Field of view 240 mm wide, 1.00 mm slice spacing. Brain.
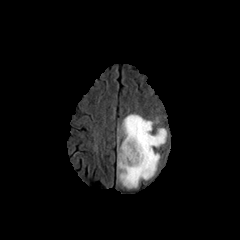
FLAIR magnetic resonance.
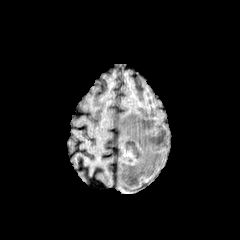
T1-weighted MR image.
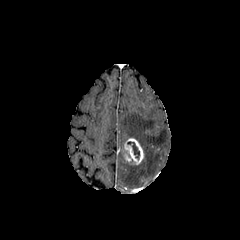
Post-contrast T1-weighted magnetic resonance.
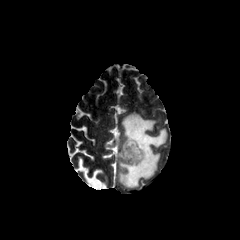
T2-weighted MRI.
enhancing_tumor:
  - region(119, 139, 144, 164)
non-enhancing_tumor_core:
  - region(127, 141, 140, 160)
edema:
  - region(117, 113, 167, 188)